Slice index 114; Head; Image width 240 mm
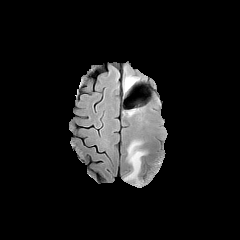
FLAIR MR image.
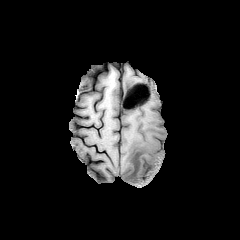
Same slice, T1-weighted MR.
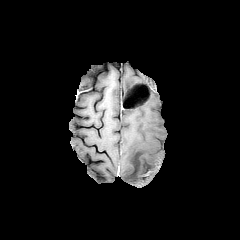
Post-contrast T1-weighted MR.
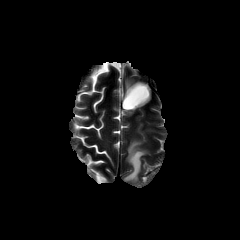
Same slice, T2-weighted MR image.
edema:
  - region(124, 139, 147, 182)
  - region(125, 78, 134, 91)